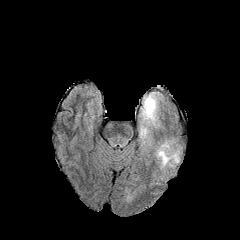
FLAIR MR image.
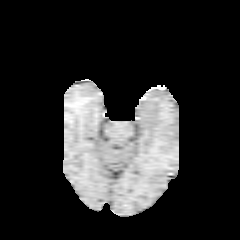
T1-weighted MR image of the same slice.
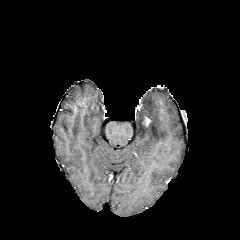
Post-contrast T1-weighted MRI of the same slice.
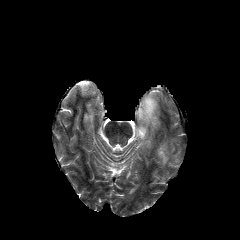
T2-weighted MRI of the same slice.
240x240, Brain
- edema: <box>155,140,180,166</box>, <box>138,92,164,147</box>
- enhancing tumor: <box>142,116,150,126</box>